512x512 px, Computed tomography, Abdomen 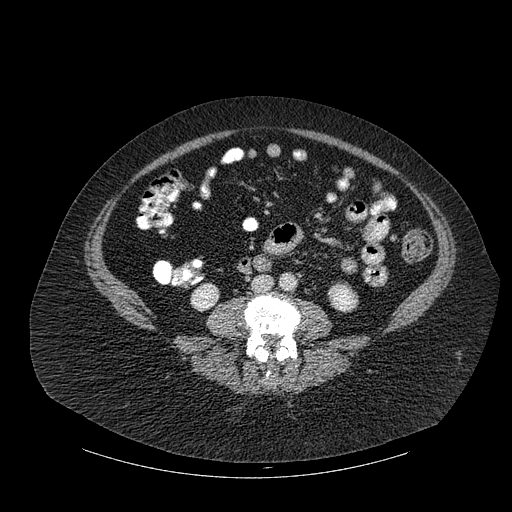
<segmentation>
  <kidney>329,285,356,311; 191,283,218,310</kidney>
  <bone>245,295,299,366</bone>
</segmentation>